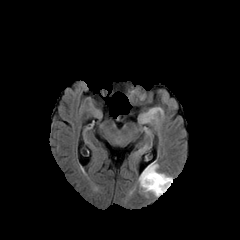
FLAIR MRI.
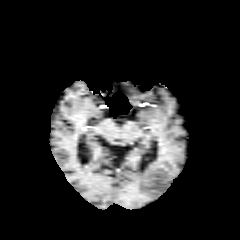
T1-weighted MR image.
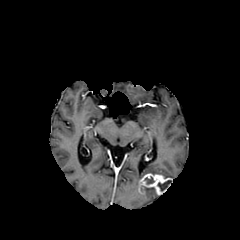
Post-contrast T1-weighted MR image.
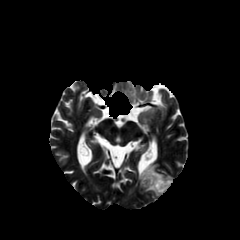
T2-weighted magnetic resonance.
Edema: bounding box box=[137, 160, 159, 185]; box=[144, 187, 160, 197].
Non-enhancing tumor core: bounding box box=[158, 180, 172, 190].
Enhancing tumor: bounding box box=[139, 173, 172, 195].